FLAIR MR image.
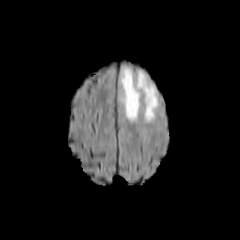
T1-weighted MR.
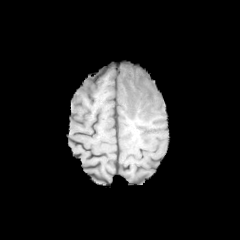
Post-contrast T1-weighted magnetic resonance.
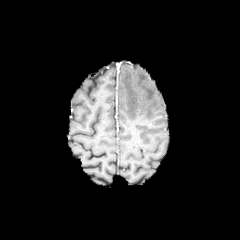
T2-weighted MR.
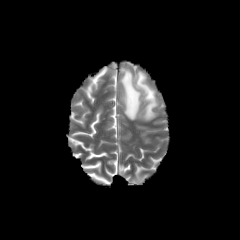
240x240 px | Brain
Segmented structures:
* edema: (121,68,157,120)